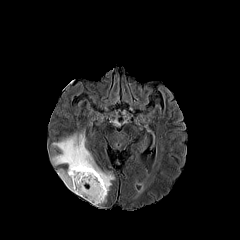
FLAIR magnetic resonance.
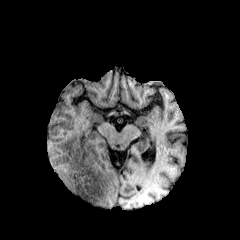
Same slice, T1-weighted MR image.
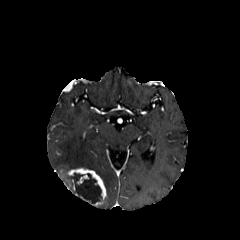
Post-contrast T1-weighted MRI.
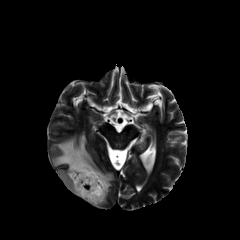
T2-weighted MR image.
<segmentation>
  <enhancing_tumor>[60, 167, 106, 200]</enhancing_tumor>
  <edema>[50, 134, 114, 195]</edema>
  <non-enhancing_tumor_core>[68, 173, 102, 204]</non-enhancing_tumor_core>
</segmentation>